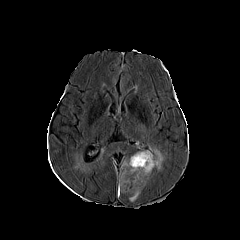
FLAIR MR.
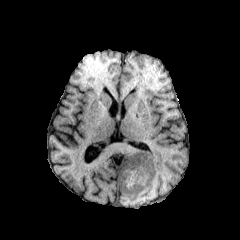
T1-weighted MR image.
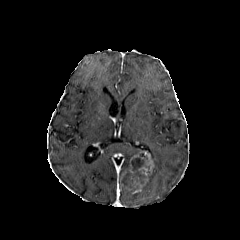
Post-contrast T1-weighted magnetic resonance of the same slice.
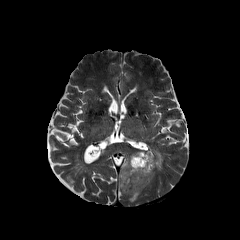
T2-weighted MR.
240x240, Head
Edema — 147, 144, 165, 172; 129, 192, 140, 202.
Non-enhancing tumor core — 149, 167, 156, 181; 121, 158, 149, 189.
Enhancing tumor — 120, 150, 154, 193.